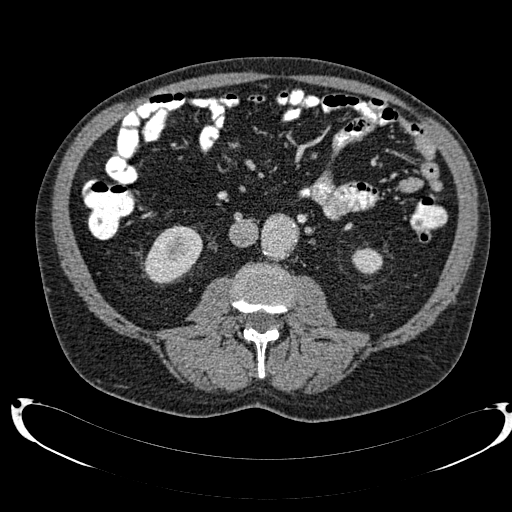 Abdomen | 512x512 px | Computed tomography
2 kidney regions are located at [x1=145, y1=226, x2=202, y2=283], [x1=352, y1=248, x2=382, y2=274].